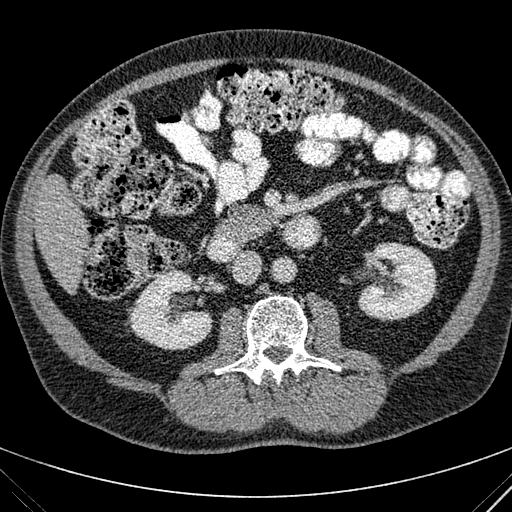 Abdomen | CT scan slice

Liver at (35, 176, 86, 293).
Kidney at (358, 243, 435, 319), (130, 270, 212, 349).